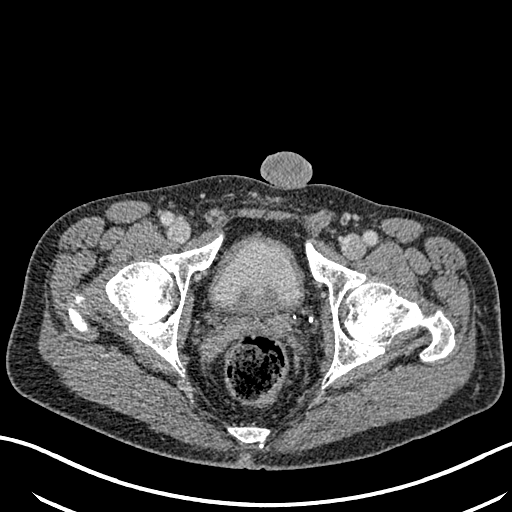
CT scan slice. The urinary bladder is at (x1=212, y1=238, x2=301, y2=310).